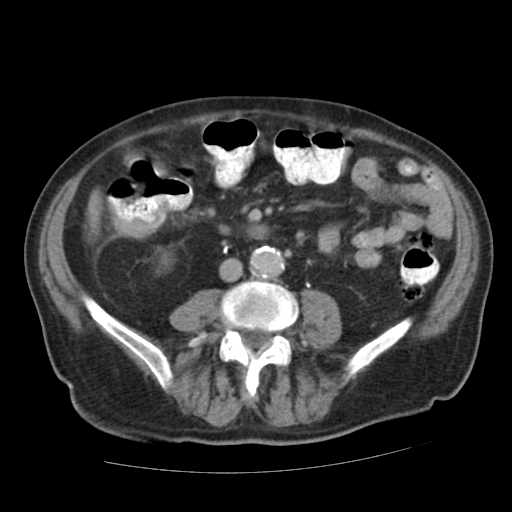
CT image

<segmentation>
  <colon_tumor>left=107, top=201, right=169, bottom=237</colon_tumor>
</segmentation>